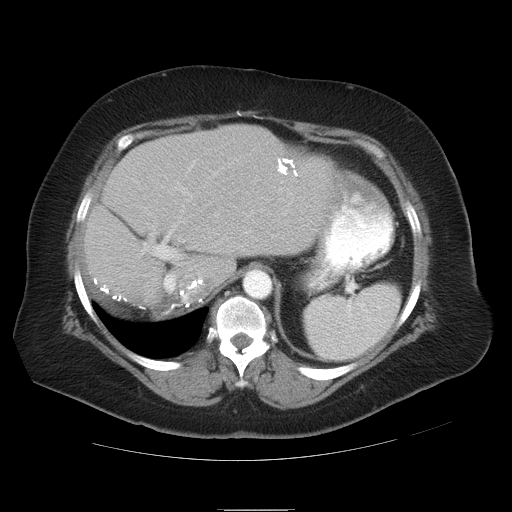

CT; Liver

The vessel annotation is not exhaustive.
Hepatic vessel: [179,285,195,299], [248,211,252,216], [164,274,175,291], [213,172,217,175], [138,224,181,259], [174,182,192,200], [188,160,195,171].